Head
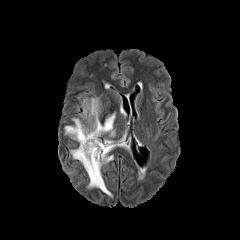
FLAIR MR image.
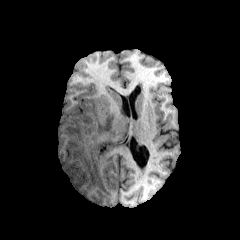
T1-weighted MR image.
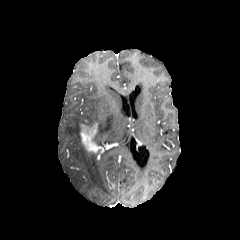
Post-contrast T1-weighted MR.
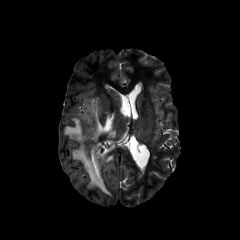
T2-weighted MR image.
enhancing tumor: <box>79,122,101,155</box> | edema: <box>64,118,81,142</box>, <box>69,97,115,197</box>